CT slice

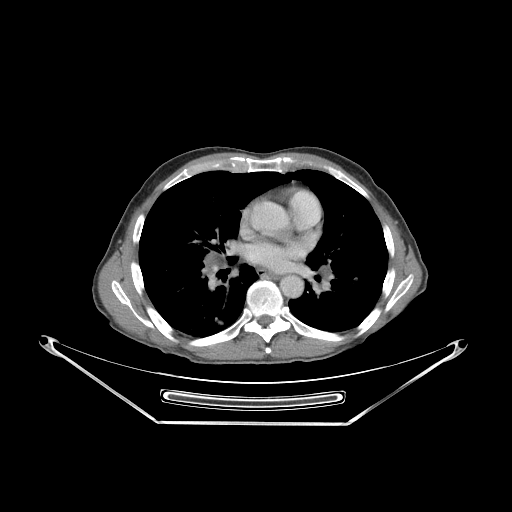

* bone: [x1=246, y1=158, x2=280, y2=171], [x1=131, y1=263, x2=143, y2=293], [x1=133, y1=215, x2=143, y2=241], [x1=384, y1=226, x2=393, y2=255], [x1=112, y1=281, x2=173, y2=340], [x1=308, y1=327, x2=342, y2=340], [x1=165, y1=178, x2=179, y2=188], [x1=347, y1=181, x2=366, y2=195], [x1=183, y1=281, x2=302, y2=346], [x1=359, y1=270, x2=412, y2=334]
* lung: [x1=139, y1=169, x2=387, y2=336]